Liver. CT slice. Slice 522/722.
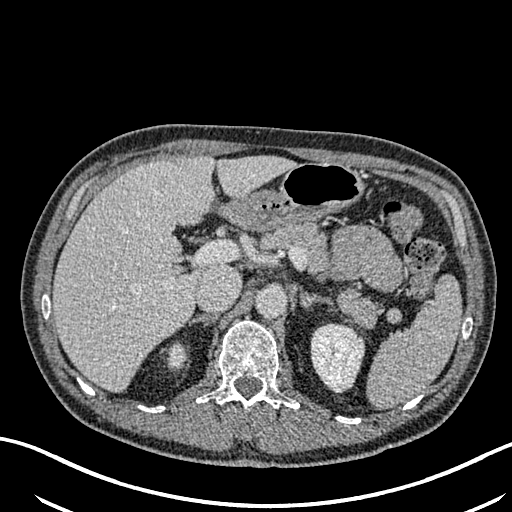 2 kidney regions are bounded by x1=170, y1=346, x2=183, y2=365; x1=312, y1=324, x2=363, y2=391. The liver is at x1=53, y1=156, x2=295, y2=390.